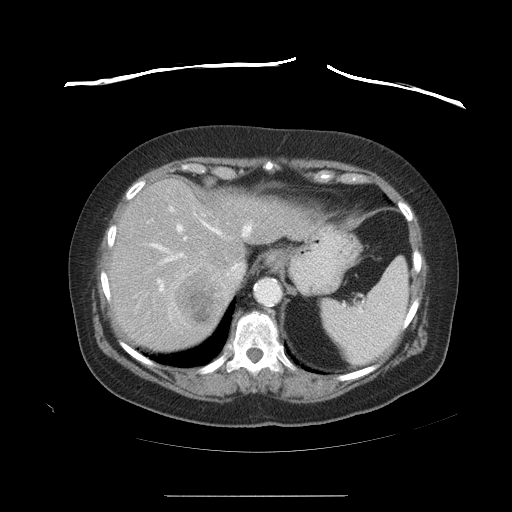

Liver. CT slice.
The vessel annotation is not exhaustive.
Annotated regions:
* liver tumor: <box>175,264,225,327</box>
* hepatic vessel: <box>157,279,163,290</box>, <box>168,206,173,211</box>, <box>183,237,185,240</box>, <box>193,213,195,215</box>, <box>150,243,182,264</box>, <box>176,224,181,232</box>, <box>203,214,204,216</box>, <box>202,222,221,235</box>, <box>241,223,250,238</box>, <box>227,260,243,280</box>